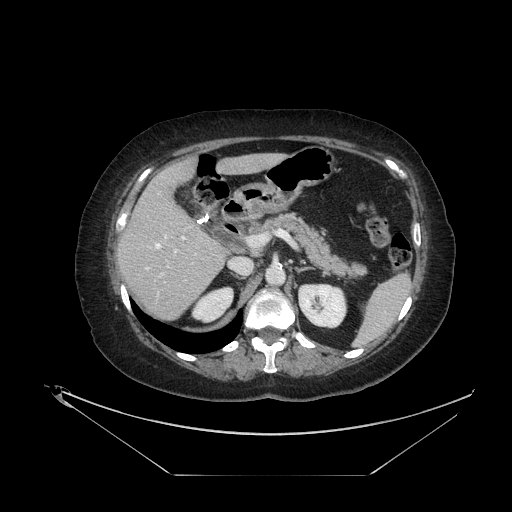

Abdomen, CT slice
{
  "pancreas": [
    {"x1": 253, "y1": 249, "x2": 262, "y2": 255},
    {"x1": 258, "y1": 214, "x2": 367, "y2": 278}
  ]
}